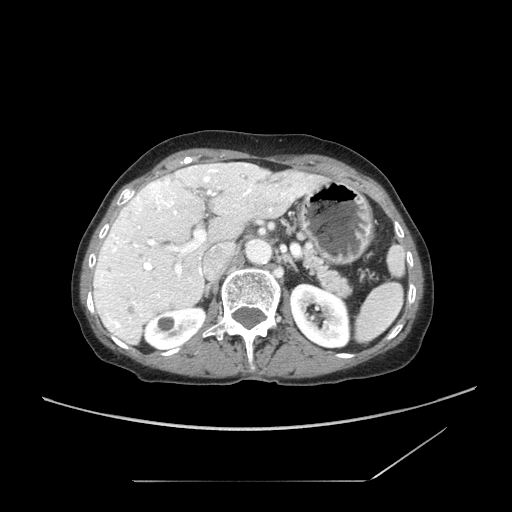
CT image | 512x512 | Abdomen
<segmentation>
  <pancreas>l=303, t=250, r=350, b=297</pancreas>
</segmentation>